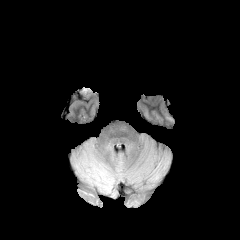
FLAIR MR.
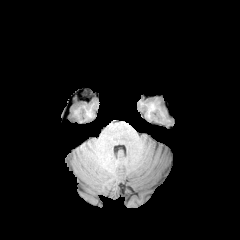
T1-weighted magnetic resonance.
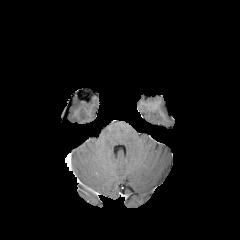
Same slice, post-contrast T1-weighted MR image.
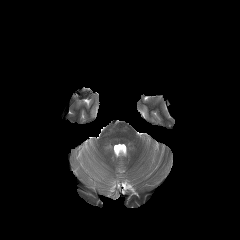
Same slice, T2-weighted magnetic resonance.
240x240.
The edema is bounded by (left=90, top=147, right=115, bottom=189).